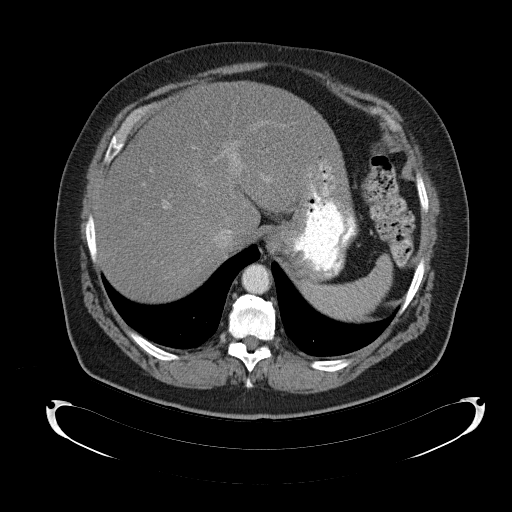

CT slice
The spleen is at (301,259,391,322).